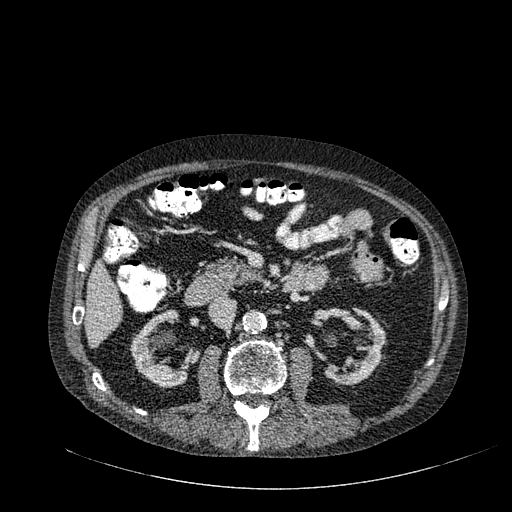
Abdomen; CT scan slice
Kidney — bbox(190, 317, 199, 326); bbox(324, 308, 386, 384); bbox(130, 310, 196, 388).
Liver — bbox(86, 260, 120, 347).